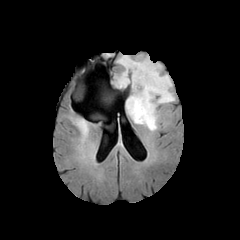
FLAIR MRI.
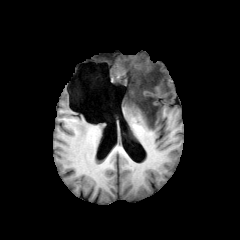
Same slice, T1-weighted MRI.
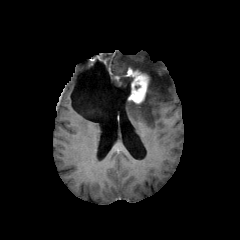
Post-contrast T1-weighted MR.
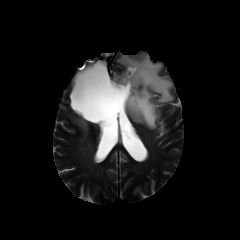
Same slice, T2-weighted magnetic resonance.
Head
Enhancing tumor: bounding box [126,68,149,103].
Edema: bounding box [112,76,123,85], [118,55,175,130].
Non-enhancing tumor core: bounding box [138,70,153,117], [115,69,132,97].